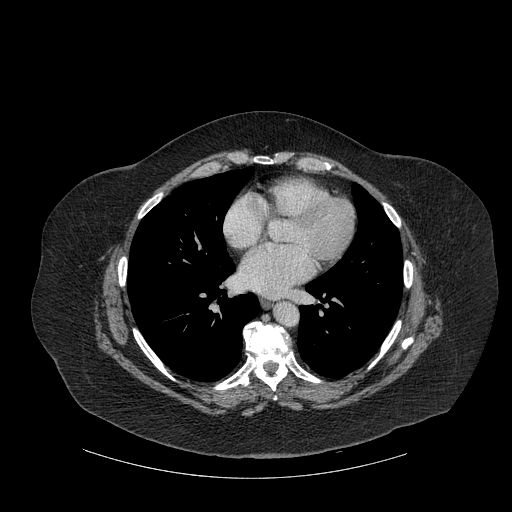
CT image

Lung — bbox=[127, 167, 259, 381]; bbox=[297, 187, 402, 377].
Bone — bbox=[402, 337, 412, 348]; bbox=[138, 193, 162, 218]; bbox=[133, 329, 174, 380]; bbox=[369, 321, 400, 368]; bbox=[404, 261, 412, 287]; bbox=[383, 203, 400, 226]; bbox=[215, 322, 320, 390]; bbox=[118, 257, 126, 285]; bbox=[254, 156, 273, 163].